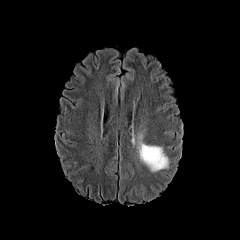
FLAIR MR.
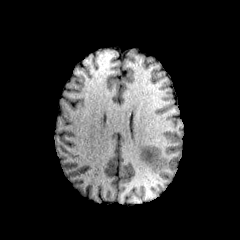
T1-weighted MR image of the same slice.
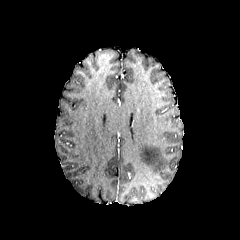
Same slice, post-contrast T1-weighted MR image.
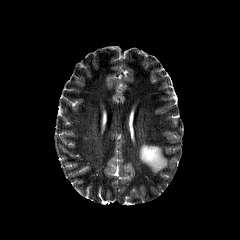
T2-weighted MRI.
Head
The edema is located at [139,131,167,171].